240x240. Slice 93 of 155. Field of view 240x240 mm. Head.
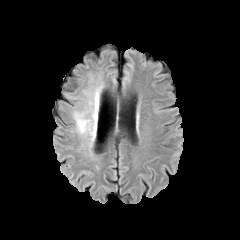
FLAIR MR image.
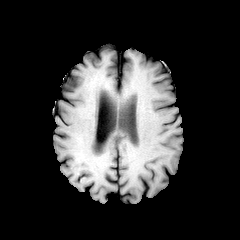
Same slice, T1-weighted MR.
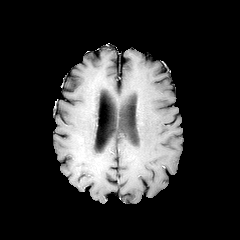
Same slice, post-contrast T1-weighted MR image.
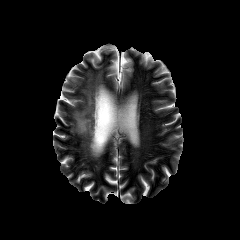
Same slice, T2-weighted MRI.
The edema lies within [73, 78, 103, 155].